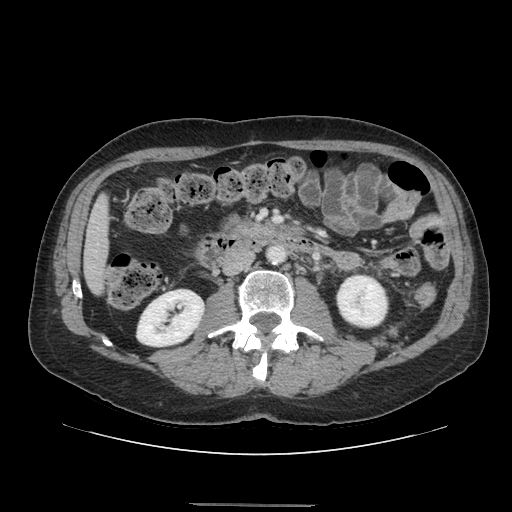

Computed tomography; 512x512
Pancreas: bounding box (233,221,262,233).